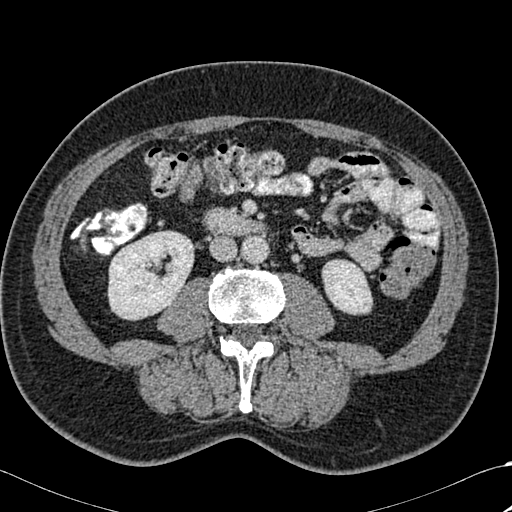 CT

Bone — x1=220, y1=337, x2=275, y2=412; x1=209, y1=269, x2=284, y2=332.
Kidney — x1=108, y1=231, x2=193, y2=319; x1=323, y1=260, x2=371, y2=313.